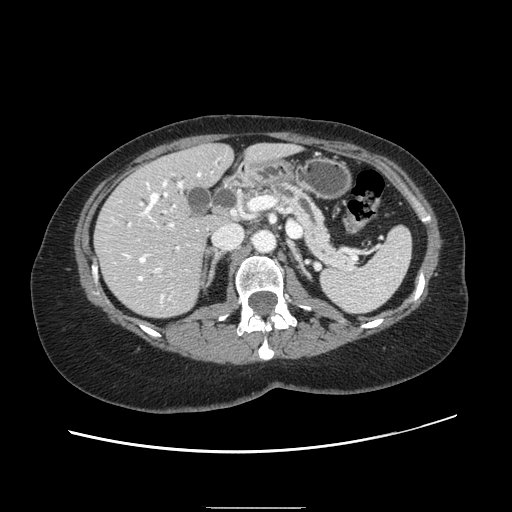

CT scan slice
Pancreas at <bbox>270, 183, 354, 271</bbox>.